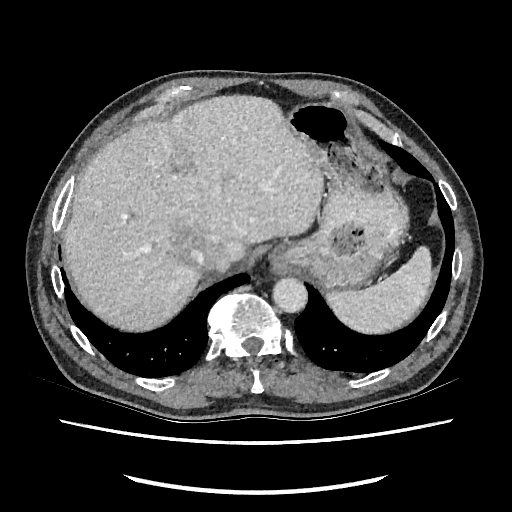
Liver; Computed tomography
<segmentation>
  <focal_liver_lesion>bbox=[171, 227, 209, 268]; bbox=[172, 150, 196, 174]</focal_liver_lesion>
  <liver>bbox=[65, 97, 323, 327]</liver>
</segmentation>